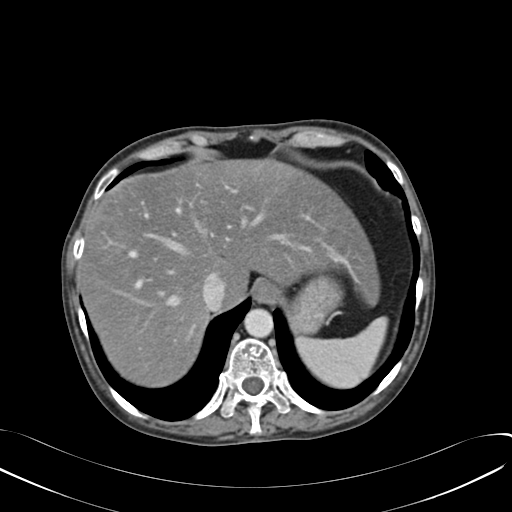
CT image

Annotated regions:
* liver: <bbox>80, 159, 377, 386</bbox>